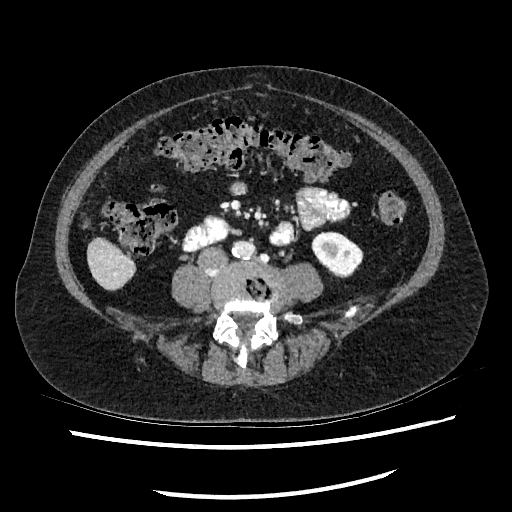
CT image; Image size 512x512
Liver — [88,240,134,289].
Kidney — [313,233,361,275].